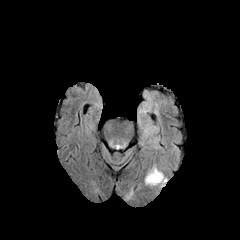
FLAIR magnetic resonance.
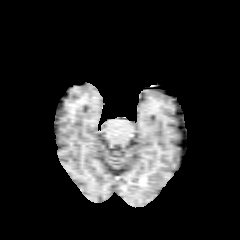
T1-weighted MRI of the same slice.
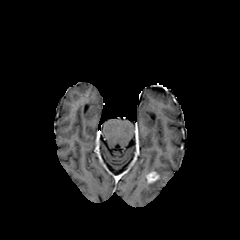
Post-contrast T1-weighted MR image of the same slice.
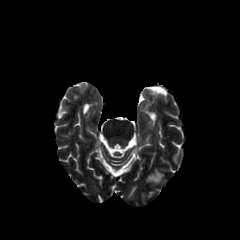
T2-weighted magnetic resonance.
Edema: [144, 164, 167, 187].
Enhancing tumor: [146, 172, 159, 182].